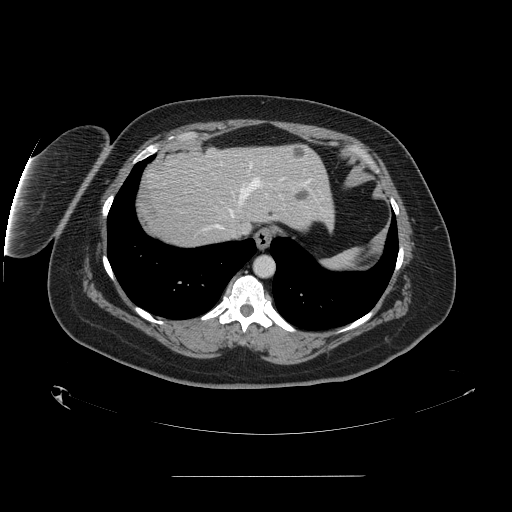 512x512 px. CT image. The spleen is at {"x1": 322, "y1": 249, "x2": 359, "y2": 272}.